Computed tomography, Slice index 48, 512x512 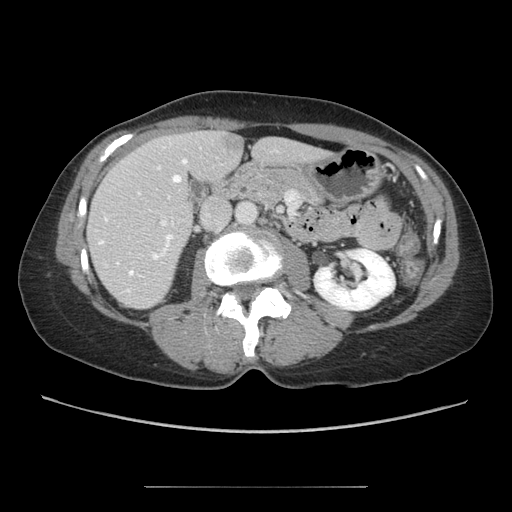
pancreas:
  - [230, 163, 326, 212]